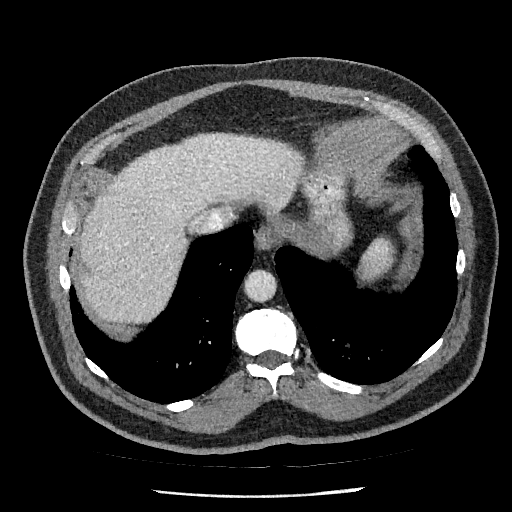 CT. 512x512 px.

{"liver": ["(80, 134, 301, 322)"]}